Computed tomography; Abdomen; Slice 157 of 230
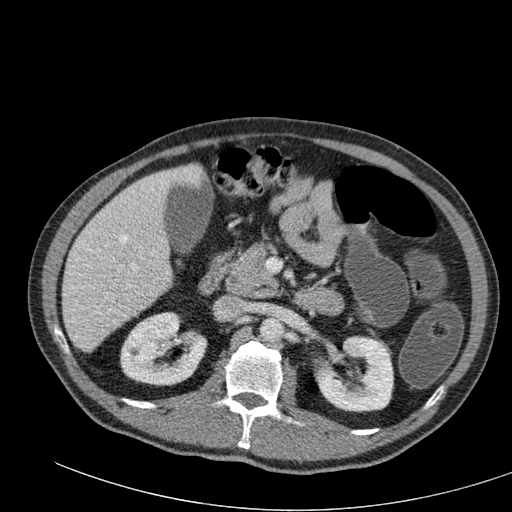

Annotated regions:
- kidney: region(121, 313, 205, 384); region(317, 337, 393, 410)
- liver: region(62, 165, 202, 351)